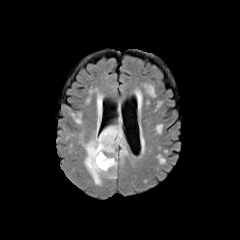
FLAIR MRI.
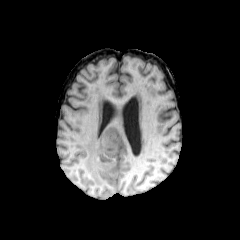
T1-weighted MR image.
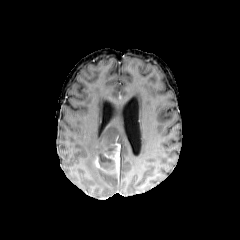
Post-contrast T1-weighted MRI.
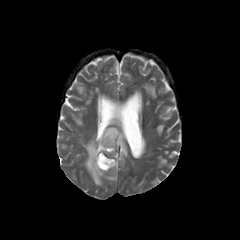
T2-weighted MRI.
240x240 | Brain
Enhancing tumor: bounding box (93,143,120,177).
Non-enhancing tumor core: bounding box (104,141,119,155), (97,154,114,169).
Edema: bounding box (79,103,128,185).